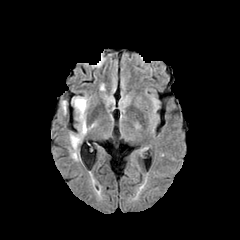
FLAIR MR image.
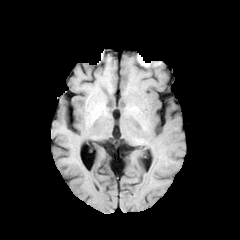
Same slice, T1-weighted MR image.
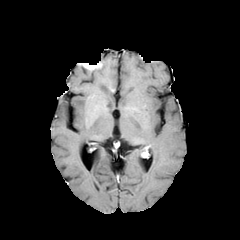
Post-contrast T1-weighted MR image.
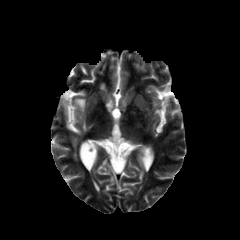
T2-weighted MRI of the same slice.
Head
<segmentation>
  <edema>(62,101,67,112), (69,95,90,158)</edema>
</segmentation>